CT slice; Liver; Image size 512x512

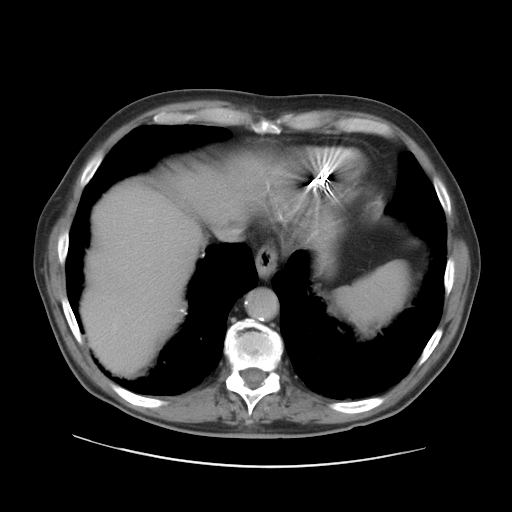
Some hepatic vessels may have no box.
Annotated regions:
* hepatic vessel: {"x1": 127, "y1": 309, "x2": 128, "y2": 313}, {"x1": 112, "y1": 318, "x2": 117, "y2": 333}